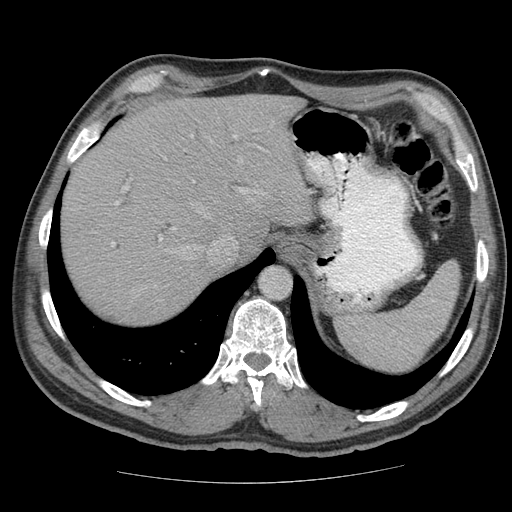
Abdomen, CT

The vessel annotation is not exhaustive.
Hepatic vessel — 192,204,205,215; 233,135,238,139; 112,243,113,245; 170,246,202,259; 116,202,118,204; 172,228,174,229; 122,187,126,193; 238,189,245,192; 207,235,236,261; 159,236,161,238.